CT image
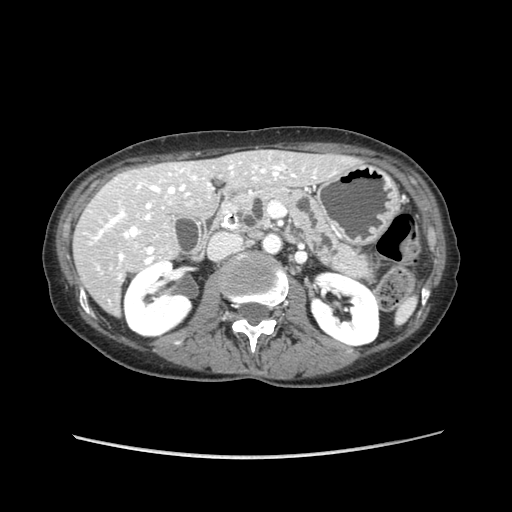
{
  "pancreas": [
    "224:189:373:281"
  ]
}